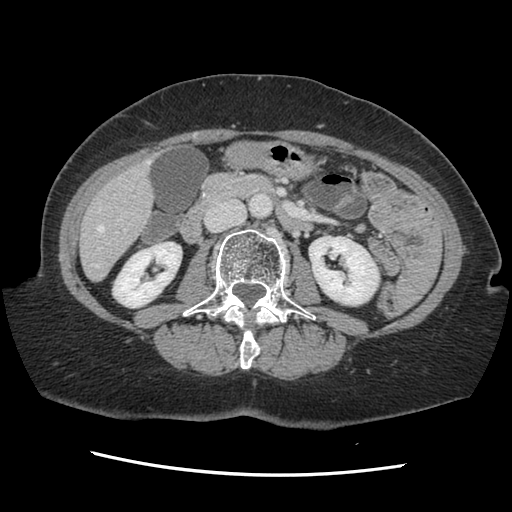 CT image

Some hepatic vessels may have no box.
Hepatic vessel = [x1=98, y1=225, x2=103, y2=231], [x1=93, y1=263, x2=97, y2=266].